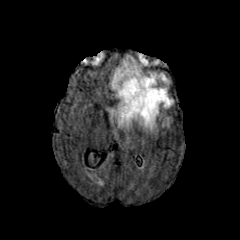
FLAIR MR image.
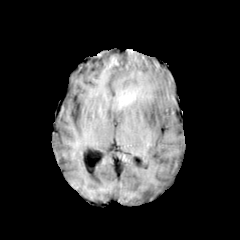
Same slice, T1-weighted MRI.
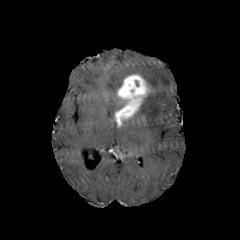
Same slice, post-contrast T1-weighted magnetic resonance.
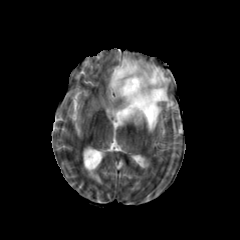
Same slice, T2-weighted MRI.
Segmented structures:
* edema: (110, 56, 173, 130)
* enhancing tumor: (114, 73, 148, 127)